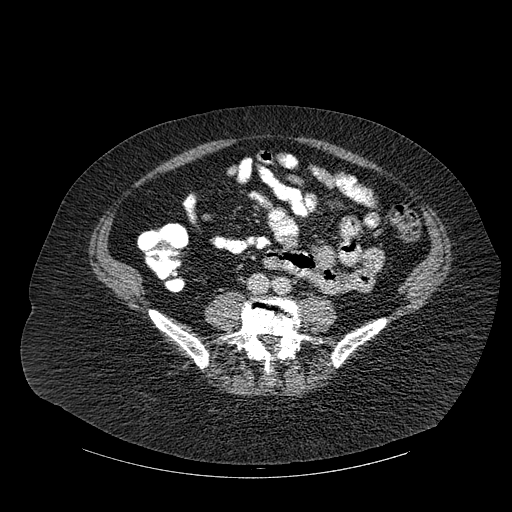
512x512 px; CT image

Annotated regions:
- bone: [149, 310, 208, 368], [225, 297, 308, 374], [331, 318, 386, 367]